Abdomen, Computed tomography, Field of view 440 mm wide, 5.00 mm slice spacing
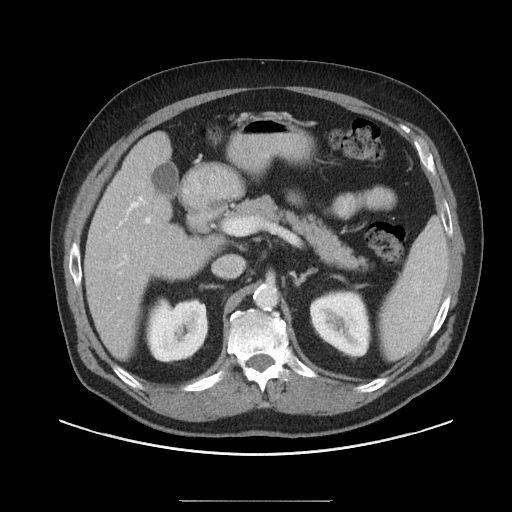

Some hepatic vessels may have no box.
3 hepatic vessel regions are located at left=146, top=218, right=149, bottom=222; left=124, top=255, right=126, bottom=257; left=126, top=197, right=144, bottom=218.